Head, Slice 62/155, Image size 240x240
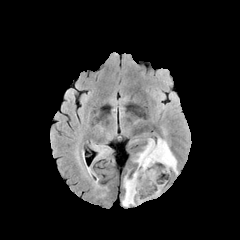
FLAIR MRI.
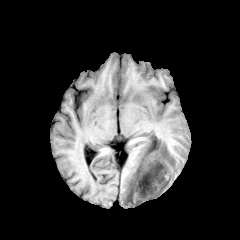
T1-weighted MRI.
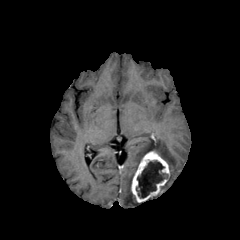
Post-contrast T1-weighted magnetic resonance.
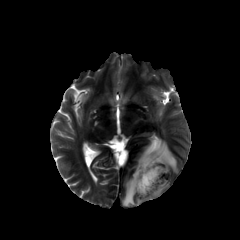
T2-weighted MR.
3 edema regions are located at x1=134 y1=138 x2=154 y2=166, x1=156 y1=138 x2=177 y2=173, x1=122 y1=173 x2=141 y2=206. The enhancing tumor lies within x1=130 y1=150 x2=170 y2=202. The non-enhancing tumor core lies within x1=137 y1=161 x2=168 y2=197.